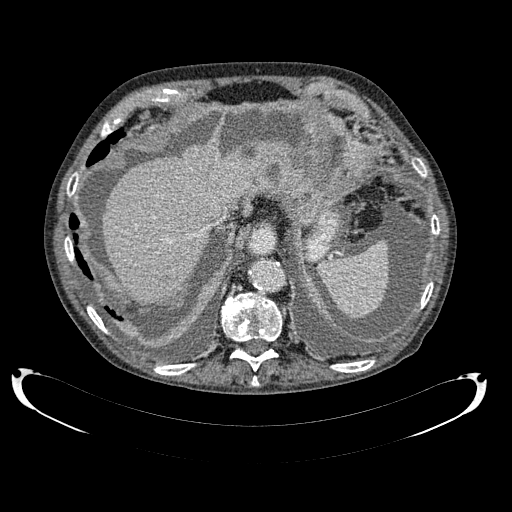

Computed tomography; 512x512

Segmented structures:
- liver: 102,142,290,303